CT slice | 512x512 | Field of view 700 mm wide, 3.27 mm slice spacing

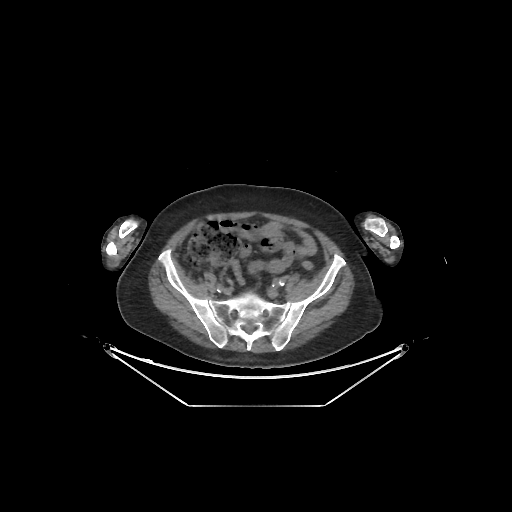

bone:
  - (x1=158, y1=249, x2=345, y2=350)
  - (x1=106, y1=242, x2=116, y2=255)
  - (x1=390, y1=236, x2=399, y2=248)
  - (x1=365, y1=218, x2=388, y2=236)
  - (x1=119, y1=220, x2=137, y2=238)